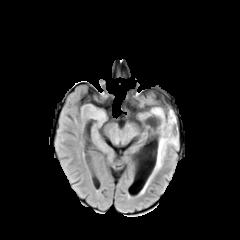
FLAIR MR.
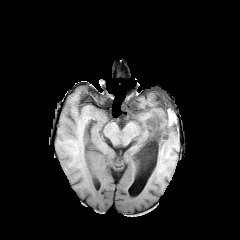
Same slice, T1-weighted MR image.
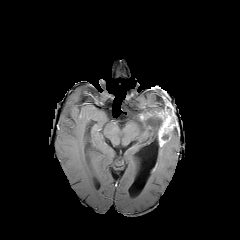
Post-contrast T1-weighted MR of the same slice.
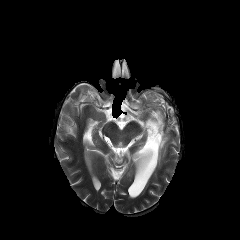
T2-weighted MRI.
{
  "non-enhancing_tumor_core": [
    "rect(151, 116, 162, 139)"
  ],
  "edema": [
    "rect(148, 128, 178, 182)",
    "rect(145, 106, 163, 115)"
  ],
  "enhancing_tumor": [
    "rect(155, 110, 174, 145)"
  ]
}